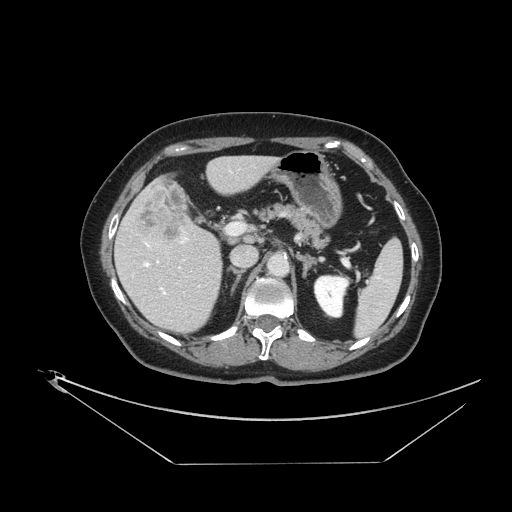

Computed tomography; Abdomen
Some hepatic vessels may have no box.
Liver tumor = bbox=[140, 197, 184, 244].
Hepatic vessel = bbox=[143, 261, 150, 267]; bbox=[178, 267, 180, 269]; bbox=[179, 236, 188, 243]; bbox=[227, 223, 242, 234]; bbox=[144, 241, 150, 248]; bbox=[156, 260, 159, 263]; bbox=[160, 287, 165, 294].